FLAIR MR image.
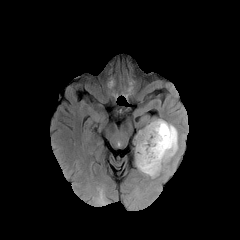
T1-weighted MR image.
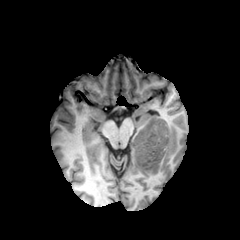
Post-contrast T1-weighted magnetic resonance.
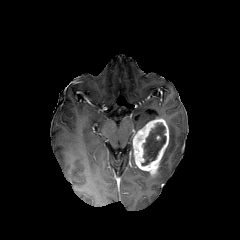
T2-weighted MR image.
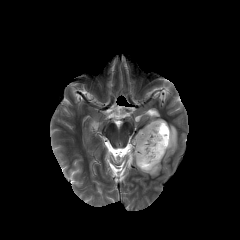
Head
Enhancing tumor: 133,119,169,175.
Edema: 139,122,178,177.
Non-enhancing tumor core: 141,123,166,165.